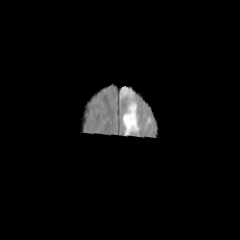
FLAIR MR image.
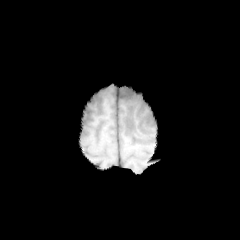
Same slice, T1-weighted magnetic resonance.
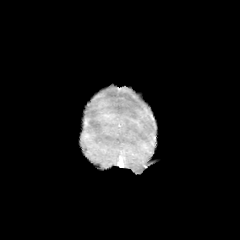
Post-contrast T1-weighted magnetic resonance of the same slice.
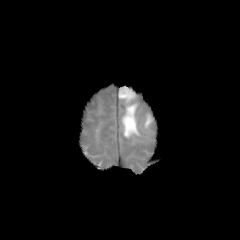
T2-weighted magnetic resonance.
240x240.
Edema: bounding box [145, 114, 152, 125], [118, 86, 136, 101], [121, 103, 142, 138].